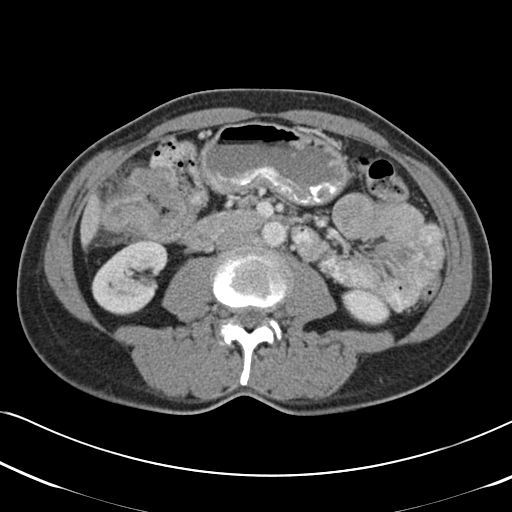

CT
Segmented structures:
* colon tumor: box(101, 165, 197, 242)